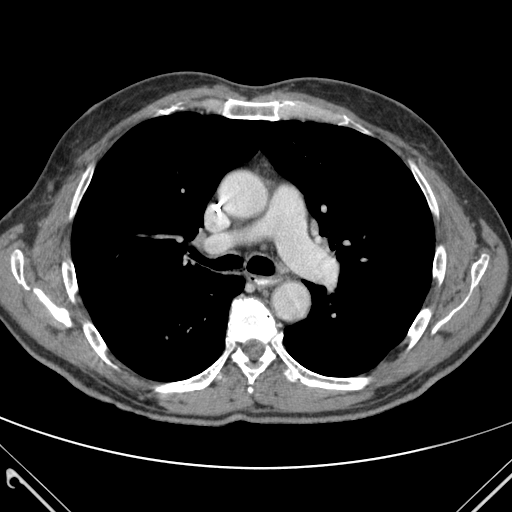
CT scan slice
The lung is at <bbox>71, 112, 434, 381</bbox>. 14 bone regions appear at <bbox>70, 169, 91, 216</bbox>, <bbox>215, 98, 302, 120</bbox>, <bbox>408, 309, 430, 347</bbox>, <bbox>412, 165, 437, 214</bbox>, <bbox>11, 250, 29, 289</bbox>, <bbox>34, 289, 70, 326</bbox>, <bbox>312, 107, 354, 124</bbox>, <bbox>433, 247, 445, 282</bbox>, <bbox>159, 106, 176, 113</bbox>, <bbox>470, 255, 488, 293</bbox>, <bbox>156, 298, 367, 392</bbox>, <bbox>432, 294, 469, 332</bbox>, <bbox>62, 263, 77, 300</bbox>, <bbox>84, 323, 110, 363</bbox>.